512x512 px | Computed tomography

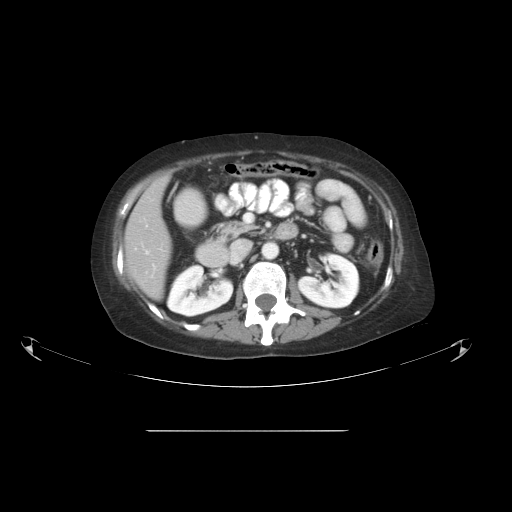
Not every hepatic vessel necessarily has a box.
Annotated regions:
* hepatic vessel: l=146, t=225, r=147, b=227; l=153, t=265, r=155, b=271; l=145, t=250, r=148, b=253